Slice 95 of 154 | 512x512 px | CT | Field of view 411 mm wide, 1.50 mm slice spacing | Abdomen
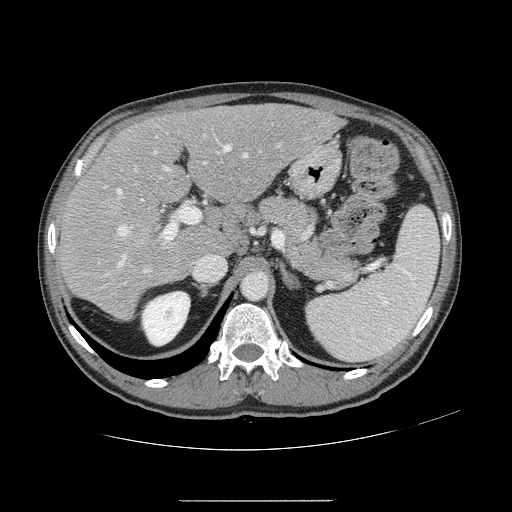 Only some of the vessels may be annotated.
15 hepatic vessel regions are bounded by l=134, t=167, r=136, b=170; l=144, t=267, r=150, b=272; l=164, t=223, r=175, b=239; l=177, t=206, r=199, b=222; l=243, t=153, r=246, b=156; l=277, t=144, r=280, b=146; l=117, t=255, r=125, b=267; l=164, t=167, r=169, b=170; l=107, t=273, r=110, b=275; l=155, t=150, r=156, b=152; l=104, t=186, r=106, b=187; l=117, t=225, r=128, b=235; l=117, t=189, r=122, b=198; l=222, t=145, r=230, b=151; l=216, t=151, r=217, b=152. 2 liver tumor regions appear at l=129, t=250, r=153, b=263; l=166, t=251, r=177, b=263.